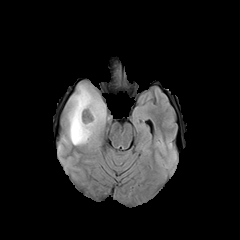
FLAIR magnetic resonance.
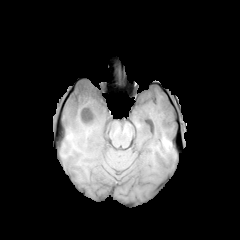
Same slice, T1-weighted magnetic resonance.
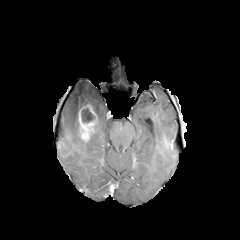
Same slice, post-contrast T1-weighted magnetic resonance.
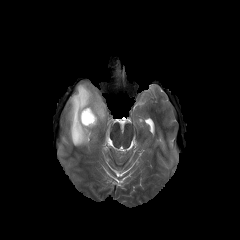
T2-weighted MRI.
Image size 240x240. Head.
edema: 66:83:106:146 | non-enhancing tumor core: 80:105:99:123 | enhancing tumor: 79:111:97:142